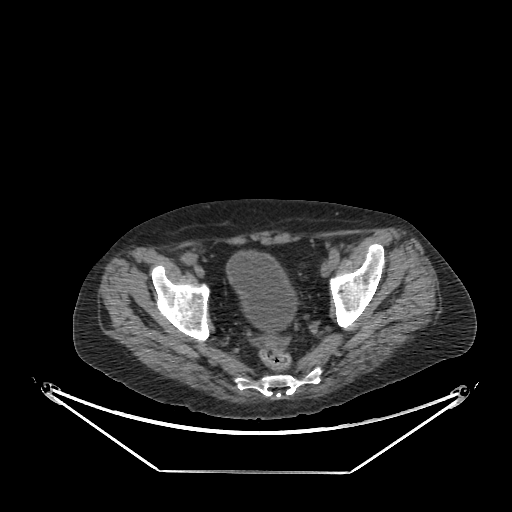
Computed tomography

The urinary bladder is located at x1=226 y1=250 x2=299 y2=336.